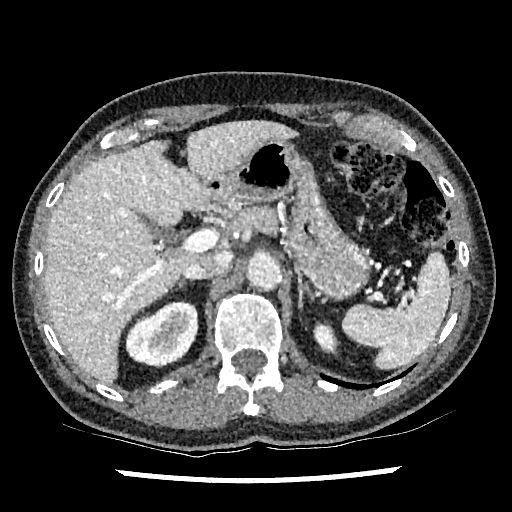 Image size 512x512 | Computed tomography

kidney: {"x1": 127, "y1": 303, "x2": 196, "y2": 364}, {"x1": 316, "y1": 326, "x2": 332, "y2": 348} | liver: {"x1": 45, "y1": 121, "x2": 297, "y2": 382}